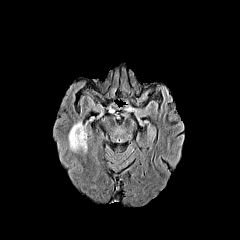
FLAIR MR image.
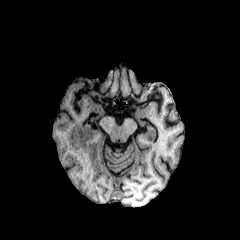
T1-weighted MR of the same slice.
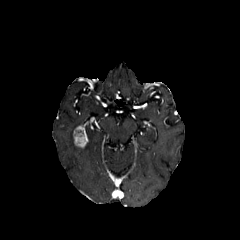
Post-contrast T1-weighted MRI of the same slice.
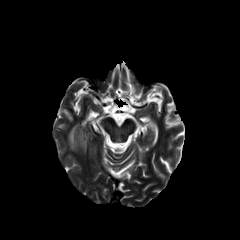
T2-weighted magnetic resonance of the same slice.
Image size 240x240
enhancing_tumor:
  - rect(73, 126, 88, 147)
edema:
  - rect(68, 122, 81, 152)